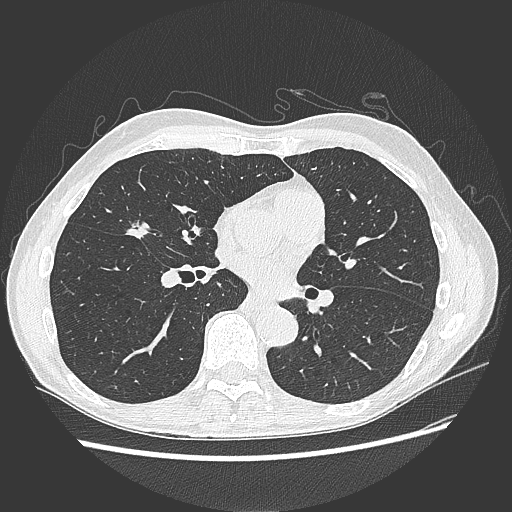

Image size 512x512, CT scan slice, Lung
lung_tumor:
  - box=[125, 220, 149, 239]